Slice index 31 | CT 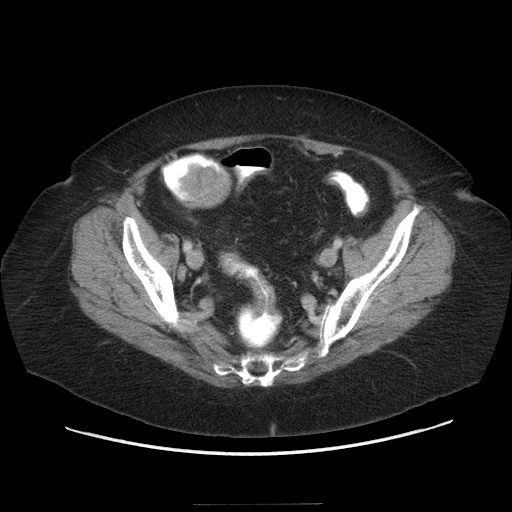 The colon tumor is bounded by x1=178, y1=163, x2=229, y2=206.